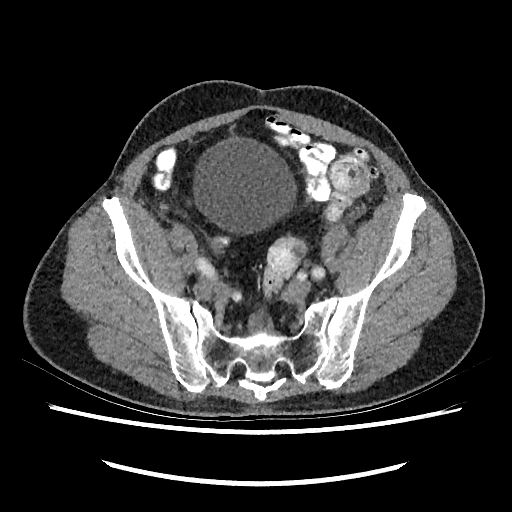 Computed tomography
The urinary bladder is bounded by x1=193 y1=131 x2=296 y2=233.